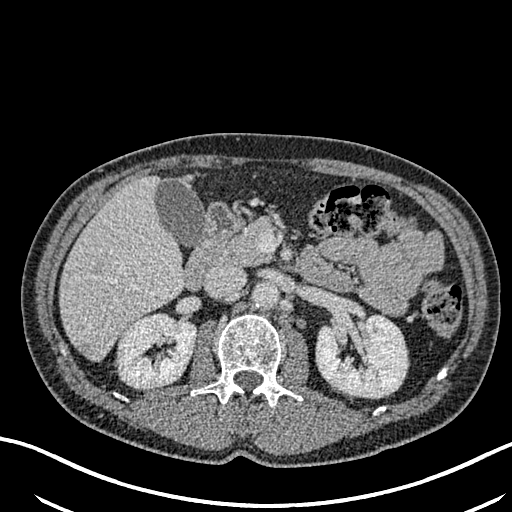
Liver | CT image

Kidney — x1=316 y1=315 x2=407 y2=396, x1=119 y1=314 x2=195 y2=387.
Hepatic lesion — x1=90 y1=260 x2=104 y2=275, x1=76 y1=343 x2=91 y2=356.
Liver — x1=60 y1=177 x2=183 y2=359.